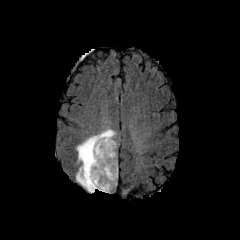
FLAIR magnetic resonance.
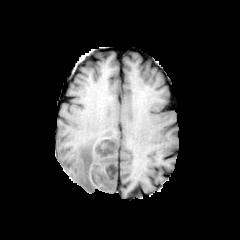
T1-weighted MR image of the same slice.
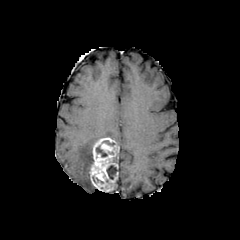
Post-contrast T1-weighted magnetic resonance.
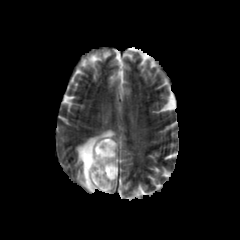
T2-weighted MR image.
Brain | Image size 240x240
non-enhancing_tumor_core:
  - (x1=106, y1=165, x2=117, y2=179)
enhancing_tumor:
  - (x1=89, y1=137, x2=117, y2=192)
edema:
  - (x1=75, y1=128, x2=115, y2=192)